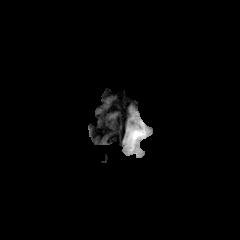
FLAIR magnetic resonance.
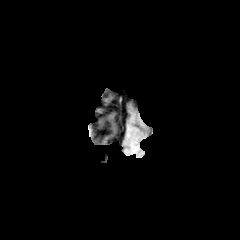
T1-weighted MRI.
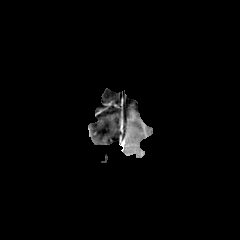
Post-contrast T1-weighted MRI.
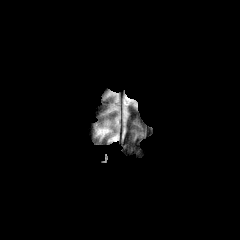
Same slice, T2-weighted MR.
Head
The edema is located at (x1=129, y1=122, x2=146, y2=142).